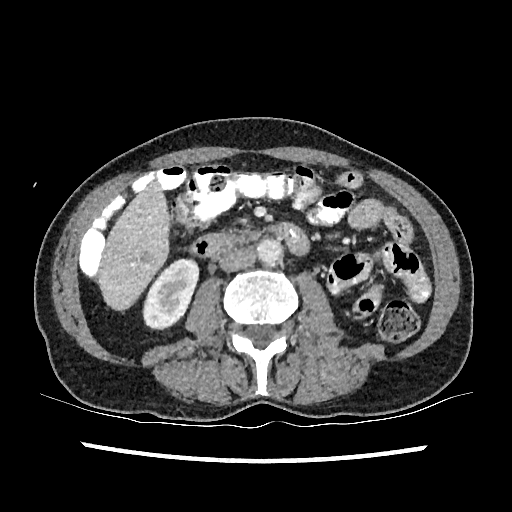
Image size 512x512; Liver; CT slice
The liver lesion is bounded by 140,251,154,262. The kidney appears at 144,259,198,327. The liver lies within 100,180,168,309.